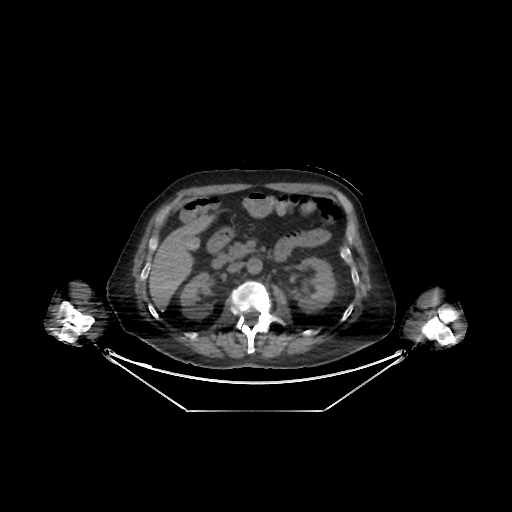

Computed tomography; Abdomen

Liver — region(149, 211, 214, 306).
Kidney — region(178, 270, 214, 319); region(294, 255, 335, 313).